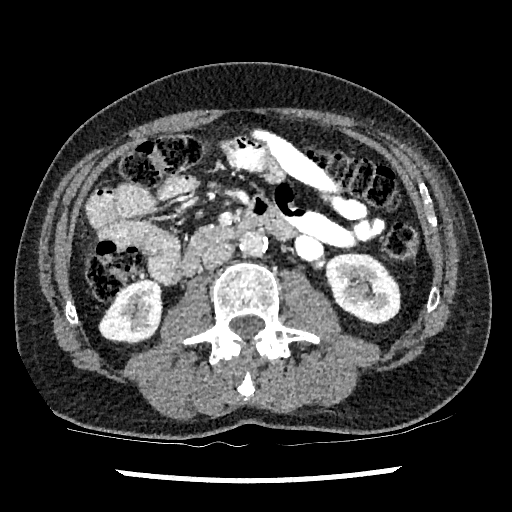 CT | 512x512 px

2 kidney regions are bounded by <box>100,281,161,341</box>, <box>327,255,399,322</box>.